CT image, Pelvis, Image size 512x512
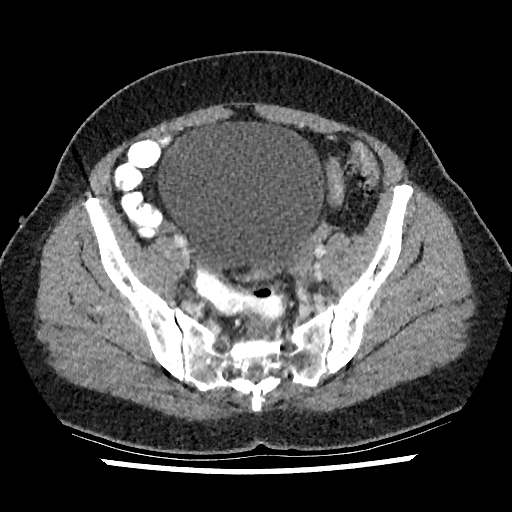 The urinary bladder appears at 158:122:324:279.